Liver | CT slice 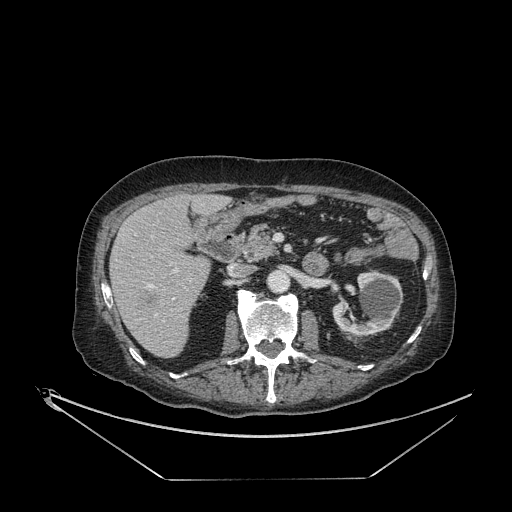
liver: (x1=110, y1=193, x2=230, y2=358) | focal liver lesion: (x1=142, y1=292, x2=159, y2=309) | kidney: (x1=357, y1=271, x2=402, y2=296), (x1=321, y1=279, x2=338, y2=291), (x1=333, y1=297, x2=399, y2=336), (x1=345, y1=285, x2=354, y2=293)